CT

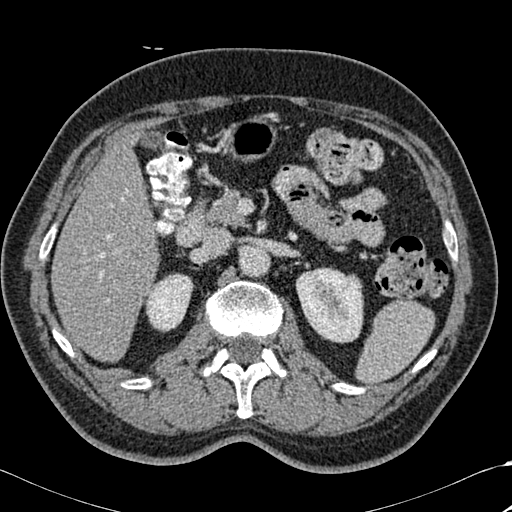
Liver: box(52, 144, 158, 360); box(123, 134, 138, 144).
Kidney: box(147, 275, 191, 329); box(296, 269, 361, 341).
Bone: box(122, 378, 150, 388); box(40, 227, 55, 258); box(413, 350, 435, 371); box(204, 281, 285, 418); box(444, 222, 457, 259); box(53, 330, 73, 355); box(334, 383, 363, 394).